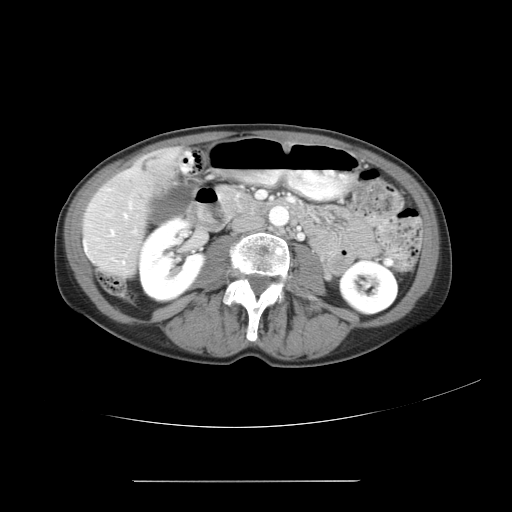 CT, Abdomen

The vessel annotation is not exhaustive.
liver_tumor:
  - l=140, t=154, r=172, b=190
hepatic_vessel:
  - l=110, t=230, r=113, b=234
  - l=123, t=214, r=126, b=217
  - l=107, t=214, r=108, b=215
  - l=128, t=203, r=130, b=207
  - l=122, t=260, r=124, b=263
  - l=132, t=230, r=136, b=232
  - l=105, t=188, r=108, b=190